CT scan slice; 512x512; Abdomen; Field of view 402x402 mm

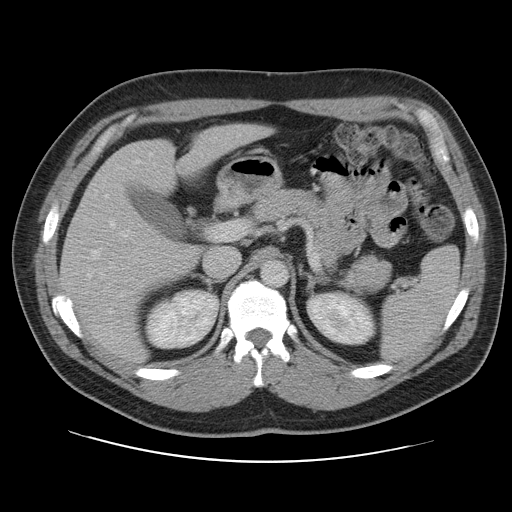

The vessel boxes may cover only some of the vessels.
hepatic_vessel:
  - left=151, top=264, right=152, bottom=265
  - left=121, top=230, right=128, bottom=236
  - left=165, top=240, right=175, bottom=247
  - left=148, top=228, right=150, bottom=230
  - left=108, top=310, right=112, bottom=313
  - left=92, top=250, right=97, bottom=259
  - left=87, top=274, right=91, bottom=277
  - left=110, top=221, right=114, bottom=226